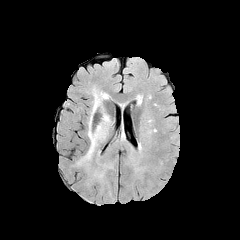
FLAIR MRI.
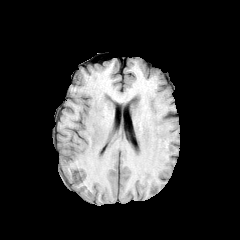
T1-weighted MRI of the same slice.
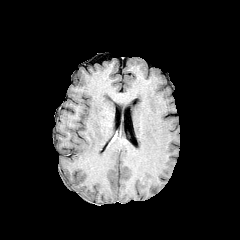
Post-contrast T1-weighted MR of the same slice.
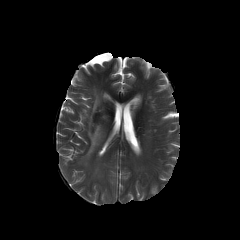
T2-weighted MR of the same slice.
2 edema regions appear at x1=76, y1=85, x2=109, y2=165; x1=99, y1=91, x2=110, y2=99.